CT image. 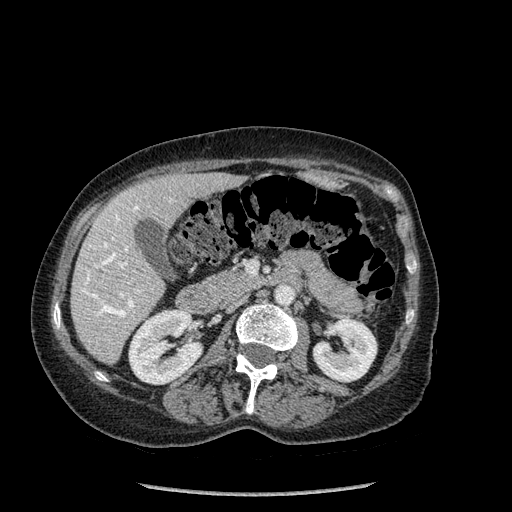
bone:
  - (236,353,279,413)
  - (407,262,416,273)
  - (53,303,60,328)
  - (95,371,107,381)
  - (406,310,413,323)
  - (236,302,297,351)
kidney:
  - (129,310,201,383)
  - (314,318,376,381)
liver:
  - (71,173,249,362)